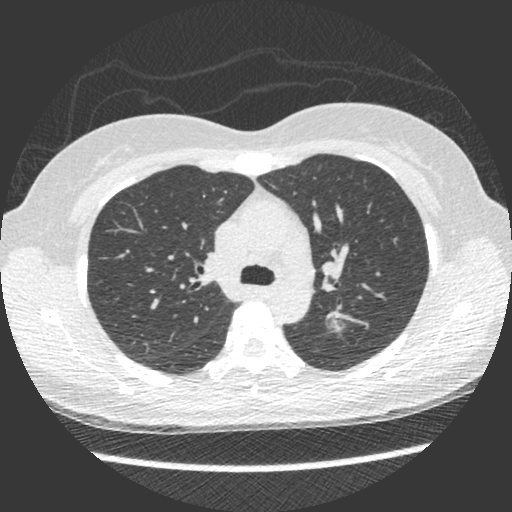

Computed tomography
The lung tumor is at 325, 311, 351, 333.